512x512, CT, Slice 405/466 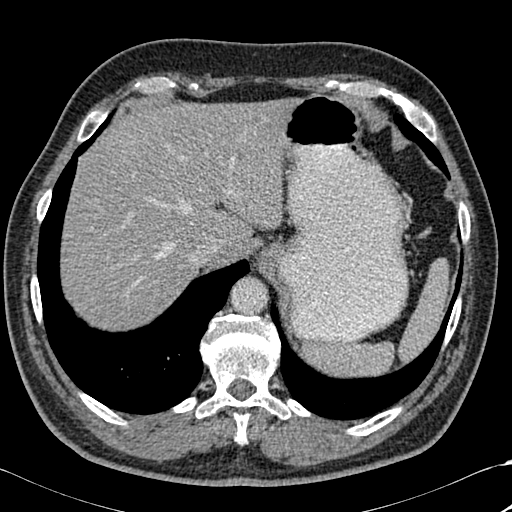
11 bone regions appear at bbox(174, 314, 309, 442); bbox(341, 83, 436, 140); bbox(445, 299, 460, 342); bbox(78, 111, 106, 141); bbox(466, 207, 469, 239); bbox(143, 78, 174, 91); bbox(347, 408, 400, 435); bbox(31, 277, 41, 321); bbox(459, 203, 464, 240); bbox(37, 190, 51, 220); bbox(80, 394, 125, 424). 2 liver regions appear at bbox(207, 247, 227, 263); bbox(62, 99, 293, 329). 3 lung regions are located at bbox(37, 110, 249, 414); bbox(270, 201, 465, 419); bbox(393, 113, 449, 178).